FLAIR MR image.
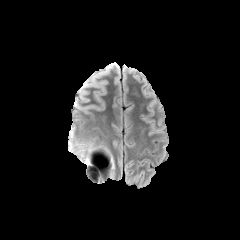
T1-weighted MR.
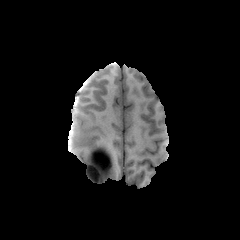
Post-contrast T1-weighted MR image.
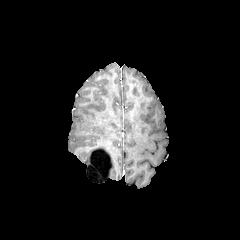
T2-weighted magnetic resonance.
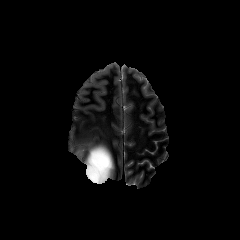
Image size 240x240
2 edema regions are bounded by 93:167:103:180, 76:144:102:173. The non-enhancing tumor core is bounded by 88:152:107:173.